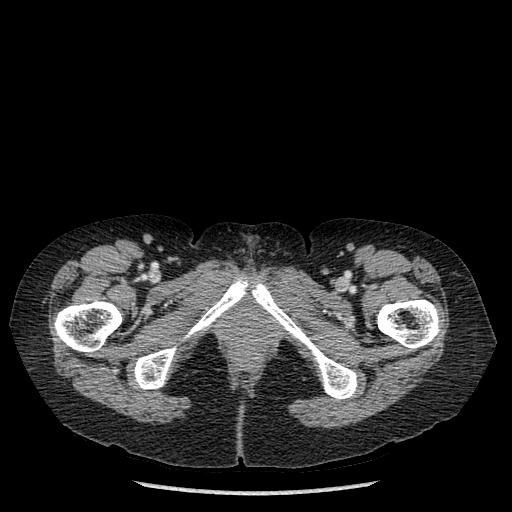 512x512, CT scan slice
• bone: <box>182,275,357,399</box>, <box>54,300,121,352</box>, <box>134,346,176,389</box>, <box>377,299,441,348</box>